Field of view 350 mm wide, 0.70 mm slice spacing; Abdomen; Slice index 484; CT
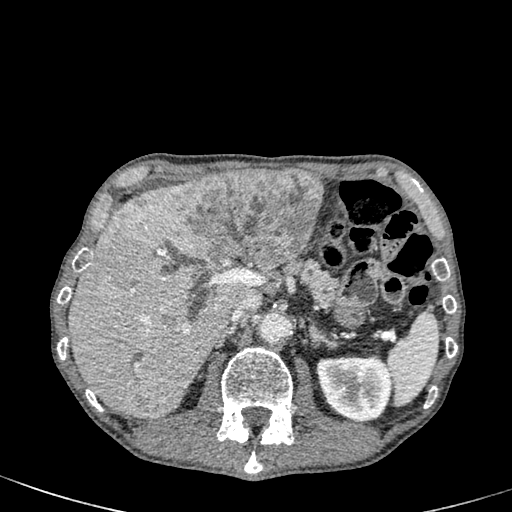 hepatic_lesion:
  - [163,316,175,328]
  - [135,394,149,407]
  - [184,168,323,272]
liver:
  - [68,180,249,417]
kidney:
  - [318,358,396,420]